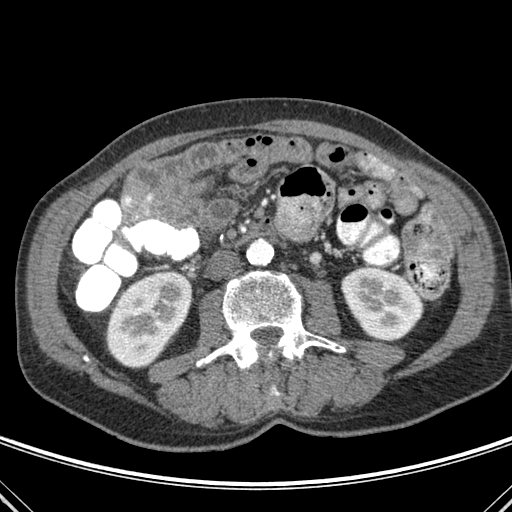 CT

bone:
  - [x1=196, y1=271, x2=345, y2=368]
  - [x1=270, y1=378, x2=278, y2=397]
kidney:
  - [x1=108, y1=274, x2=190, y2=366]
  - [x1=342, y1=268, x2=421, y2=339]